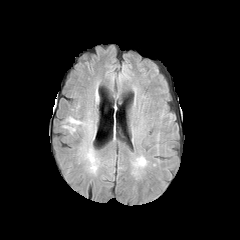
FLAIR MR.
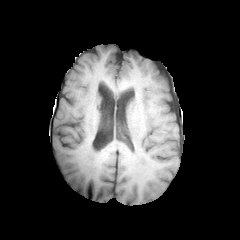
T1-weighted MR.
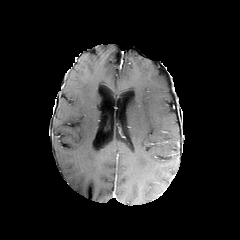
Post-contrast T1-weighted MR image.
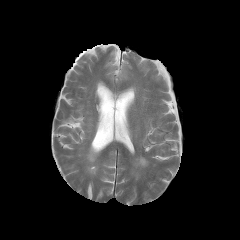
Same slice, T2-weighted MR image.
Brain
The edema is at [x1=133, y1=156, x2=148, y2=168].